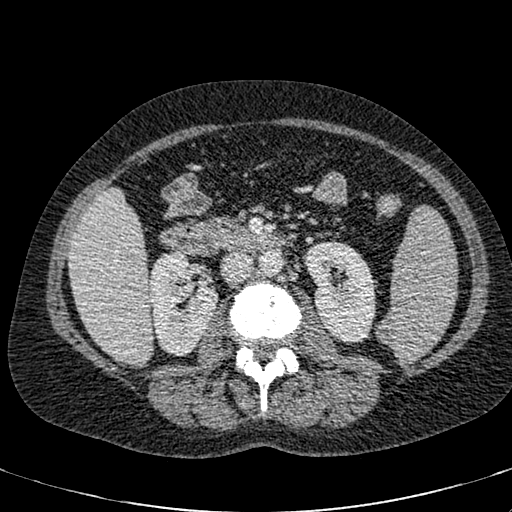 CT scan slice | 512x512 px
kidney:
  - (149, 251, 217, 355)
  - (305, 242, 375, 341)
liver:
  - (69, 190, 151, 362)